240x240 px, Brain
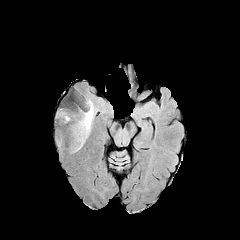
FLAIR MR.
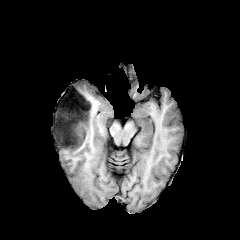
T1-weighted MR image of the same slice.
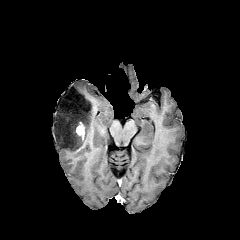
Post-contrast T1-weighted magnetic resonance.
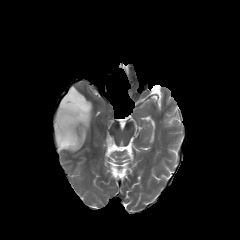
Same slice, T2-weighted MRI.
enhancing tumor: left=76, top=122, right=85, bottom=139 | non-enhancing tumor core: left=56, top=94, right=91, bottom=150 | edema: left=86, top=100, right=98, bottom=137